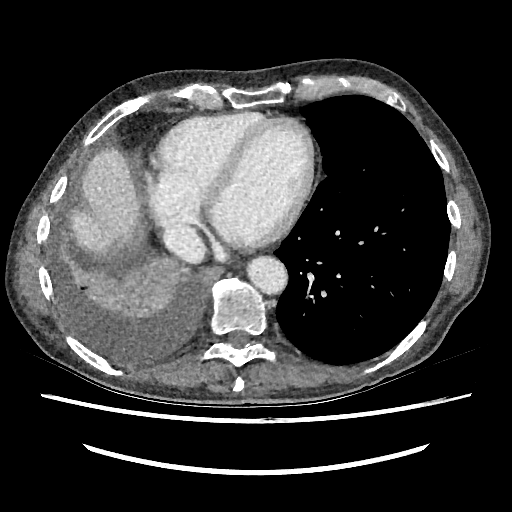

512x512 px. Computed tomography. <segmentation>
  <liver>[70, 149, 140, 253]</liver>
</segmentation>